512x512 px | Field of view 339 mm wide, 0.80 mm slice spacing | CT image | Liver

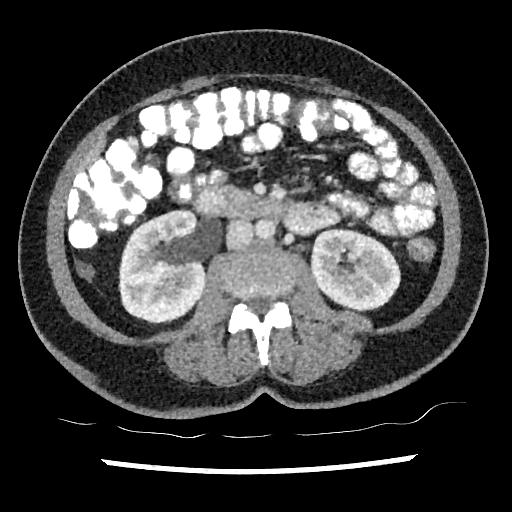

Kidney = [120,212,204,322], [312,230,399,309].
Liver = [82,138,104,169].